FLAIR magnetic resonance.
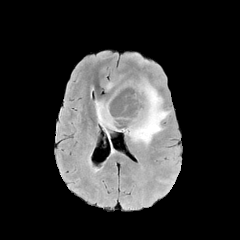
T1-weighted magnetic resonance.
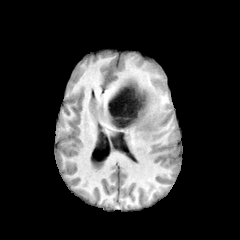
Post-contrast T1-weighted MR image.
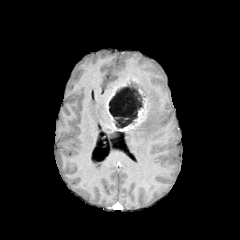
T2-weighted magnetic resonance.
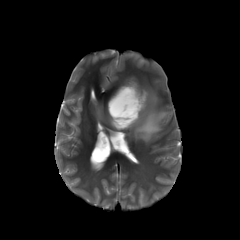
Head. Image size 240x240.
• enhancing tumor: <bbox>106, 90, 146, 131</bbox>
• edema: <bbox>94, 101, 115, 153</bbox>, <bbox>125, 83, 169, 144</bbox>
• non-enhancing tumor core: <bbox>108, 84, 145, 129</bbox>